512x512 px; Image width 330 mm; CT image
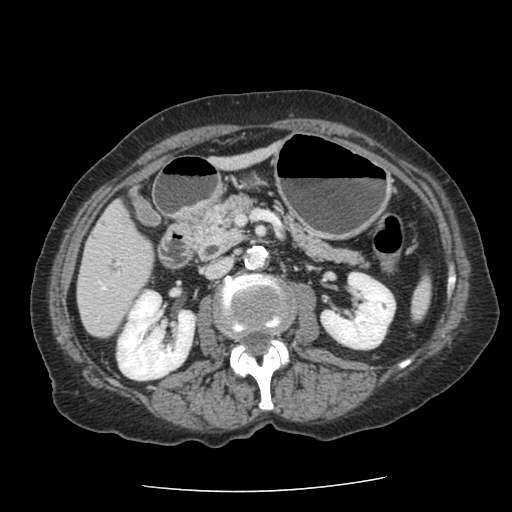
Segmented structures:
- pancreas: 286, 218, 362, 262; 194, 195, 251, 252